MR image | Slice 33/39
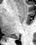
Posterior hippocampus at [13,35,18,38].